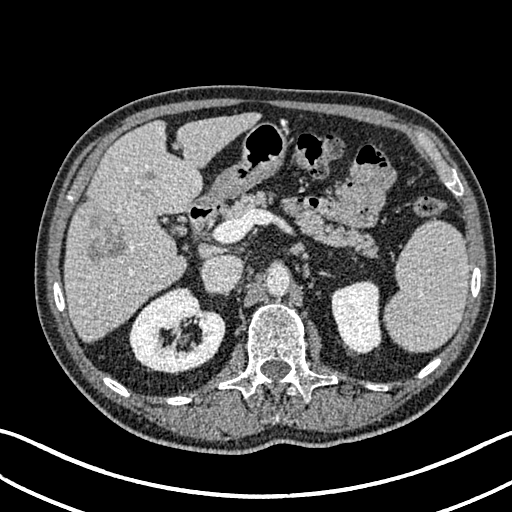
CT slice | Abdomen | 512x512
liver: 65:113:259:340 | liver lesion: 139:171:156:196, 89:214:128:257 | kidney: 332:282:380:352, 130:289:224:372